Hippocampus; Magnetic resonance 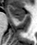
{"anterior_hippocampus": ["<bbox>7, 5, 24, 19</bbox>"]}